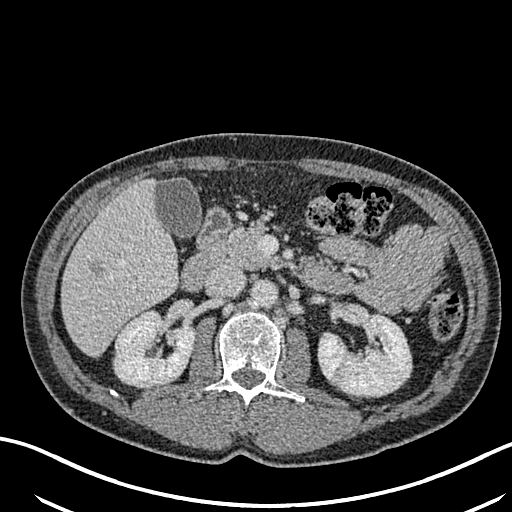

CT image

Segmented structures:
• kidney: left=318, top=309, right=411, bottom=395; left=115, top=312, right=194, bottom=386
• liver: left=63, top=179, right=178, bottom=355
• hepatic lesion: left=88, top=259, right=105, bottom=278